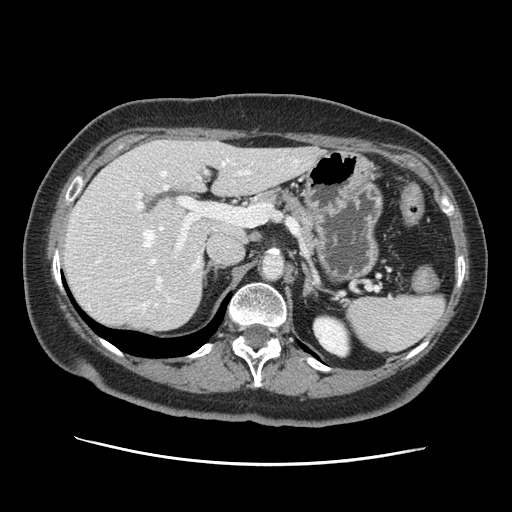

512x512 px, CT image
Spleen: bounding box [x1=347, y1=295, x2=444, y2=351].